CT slice, 512x512 px, Field of view 465 mm wide, 5.00 mm slice spacing, Slice index 42

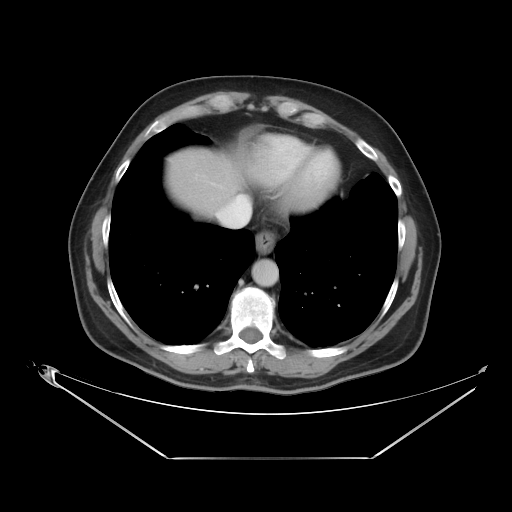 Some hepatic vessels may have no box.
The hepatic vessel is at left=219, top=196, right=251, bottom=222.